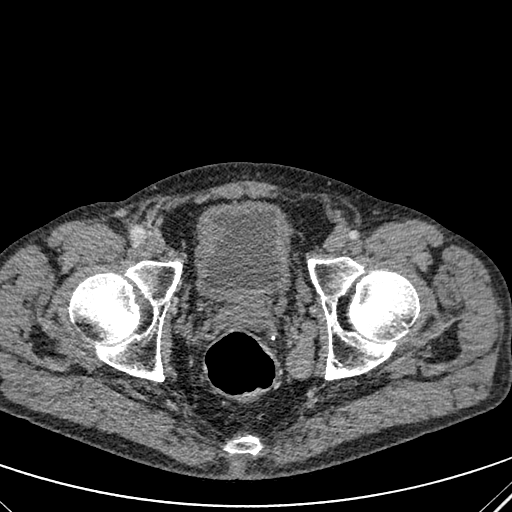
CT slice. Lower abdomen.
urinary_bladder:
  - [202, 208, 281, 294]